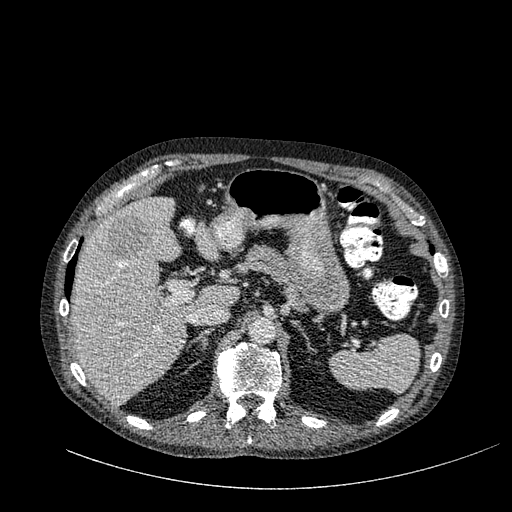
CT. Liver: left=195, top=222, right=218, bottom=259; left=71, top=199, right=238, bottom=403.
Hepatic lesion: left=105, top=214, right=152, bottom=260.